Field of view 310x310 mm. Abdomen. CT image.

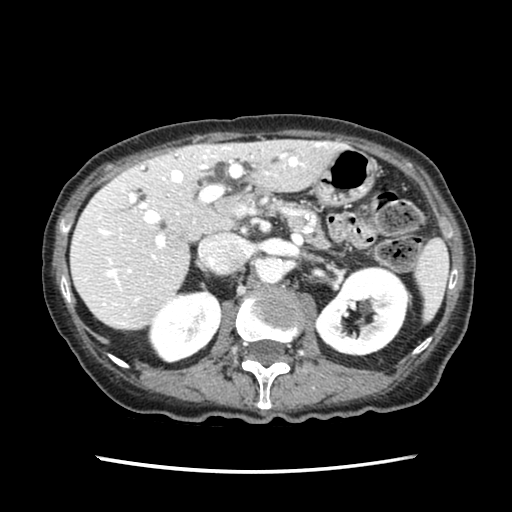
Pancreas: <box>282,205,328,249</box>.